Slice 99 of 155
FLAIR magnetic resonance.
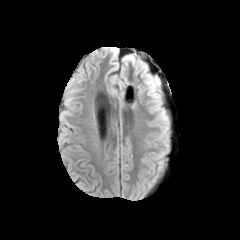
T1-weighted MRI.
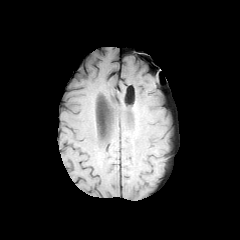
Post-contrast T1-weighted MR.
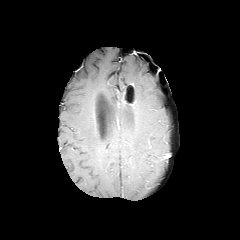
T2-weighted MR image.
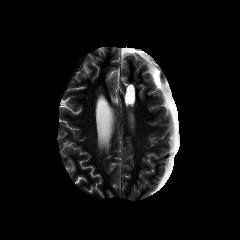
edema:
  - region(140, 60, 163, 111)
  - region(159, 110, 168, 121)